512x512 px. CT image. Lower abdomen.
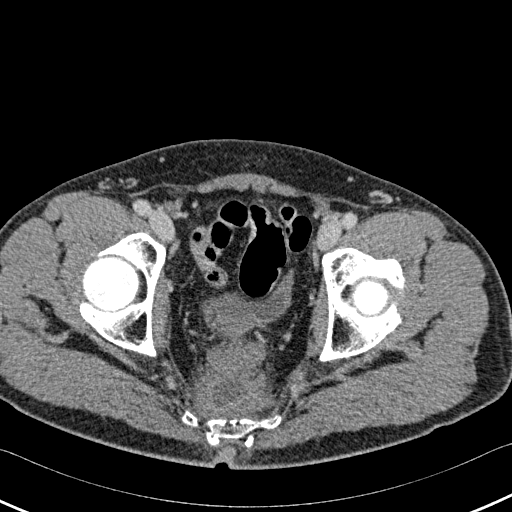

Bone: (x1=203, y1=416, x2=281, y2=445), (x1=79, y1=233, x2=165, y2=355), (x1=320, y1=248, x2=404, y2=360), (x1=182, y1=411, x2=201, y2=428), (x1=242, y1=433, x2=255, y2=446).
Urinary bladder: (x1=204, y1=271, x2=293, y2=331).